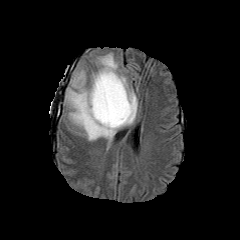
FLAIR MR image.
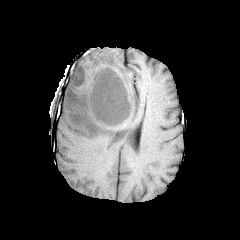
Same slice, T1-weighted MRI.
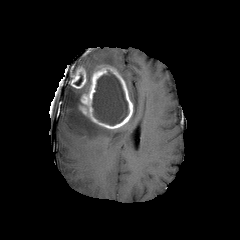
Post-contrast T1-weighted MR image.
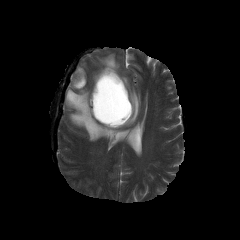
Same slice, T2-weighted MR.
3 edema regions are bounded by [120, 73, 137, 126], [64, 84, 122, 150], [95, 52, 119, 70]. 2 enhancing tumor regions appear at [70, 65, 87, 88], [79, 64, 133, 129]. The non-enhancing tumor core lies within [92, 72, 128, 125].